FLAIR MR image.
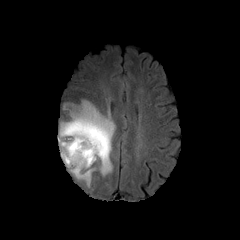
T1-weighted MRI.
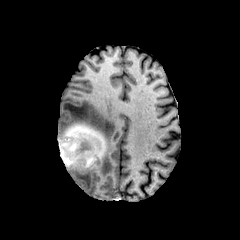
Post-contrast T1-weighted MR image.
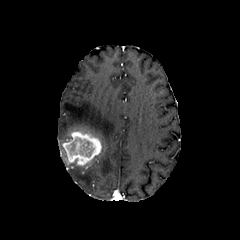
T2-weighted magnetic resonance.
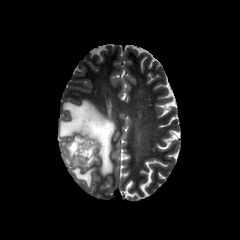
Brain
The enhancing tumor is bounded by l=67, t=132, r=101, b=165. 3 non-enhancing tumor core regions are located at l=65, t=136, r=94, b=158; l=66, t=125, r=108, b=158; l=60, t=142, r=96, b=167. 2 edema regions appear at l=59, t=99, r=115, b=175; l=72, t=167, r=91, b=186.